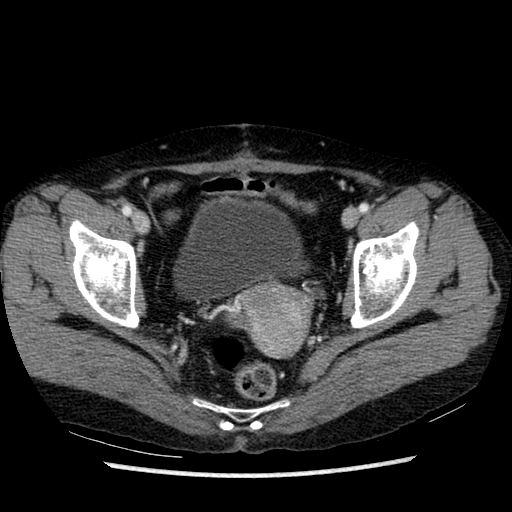 Computed tomography.
The urinary bladder is bounded by region(173, 196, 312, 300).